FLAIR MRI.
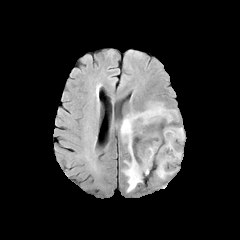
T1-weighted magnetic resonance.
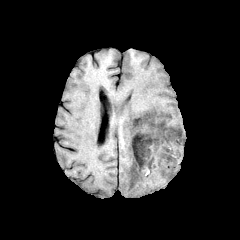
Post-contrast T1-weighted magnetic resonance.
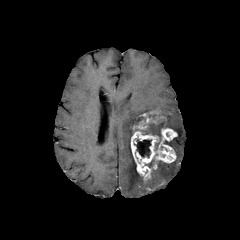
T2-weighted MRI.
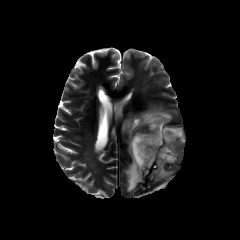
3 non-enhancing tumor core regions are located at (133,113,166,150), (145,156,157,173), (134,139,151,158). 2 enhancing tumor regions are bounded by (131,128,177,177), (133,121,146,129). 3 edema regions appear at (121,103,177,192), (156,160,173,178), (166,127,184,159).